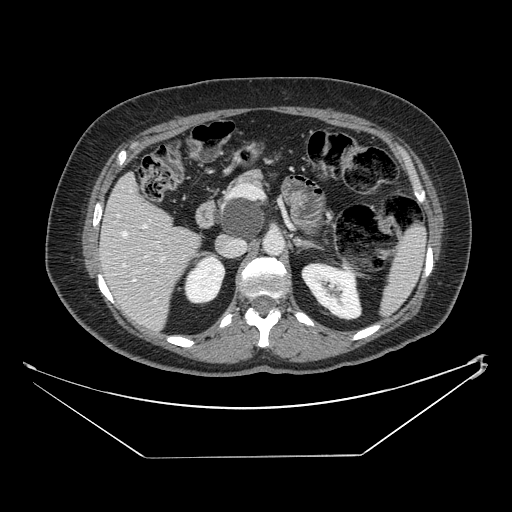
Computed tomography. 512x512. Pancreatic tumor at l=219, t=200, r=263, b=237.
Pancreas at l=229, t=169, r=268, b=190; l=211, t=197, r=266, b=241.